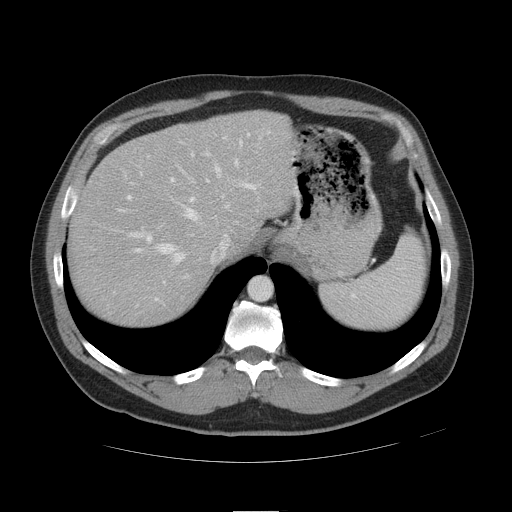

Abdomen | CT scan slice | 512x512

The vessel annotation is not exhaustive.
<segmentation>
  <hepatic_vessel>(left=224, top=137, right=225, bottom=138), (left=239, top=139, right=242, bottom=144), (left=235, top=160, right=237, bottom=165), (left=159, top=244, right=174, bottom=252), (left=185, top=208, right=197, bottom=219), (left=190, top=198, right=193, bottom=200), (left=206, top=154, right=210, bottom=155), (left=155, top=298, right=157, bottom=299), (left=215, top=165, right=220, bottom=176), (left=174, top=253, right=184, bottom=262), (left=147, top=235, right=151, bottom=240), (left=128, top=196, right=130, bottom=198), (left=241, top=183, right=255, bottom=189), (left=163, top=281, right=164, bottom=283), (left=191, top=153, right=194, bottom=155)</hepatic_vessel>
</segmentation>